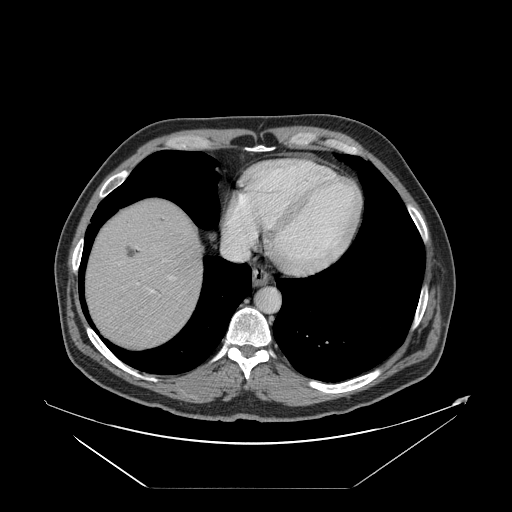 Liver, CT slice

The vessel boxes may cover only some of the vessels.
{"hepatic_vessel": ["box(134, 246, 135, 248)", "box(223, 229, 255, 260)", "box(168, 277, 174, 280)", "box(149, 289, 153, 292)"]}